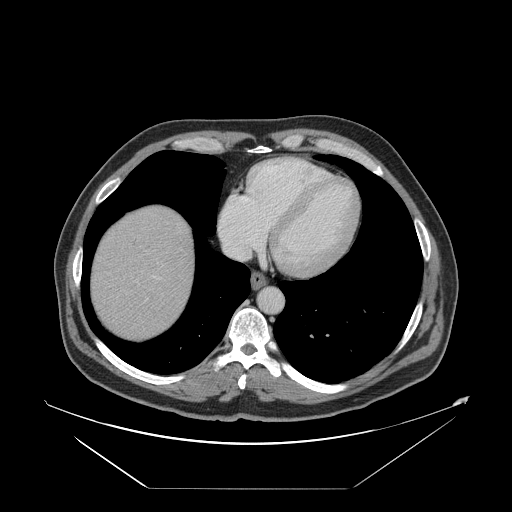

Liver; Image size 512x512; CT
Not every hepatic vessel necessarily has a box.
{
  "hepatic_vessel": [
    "bbox(155, 277, 156, 278)"
  ]
}